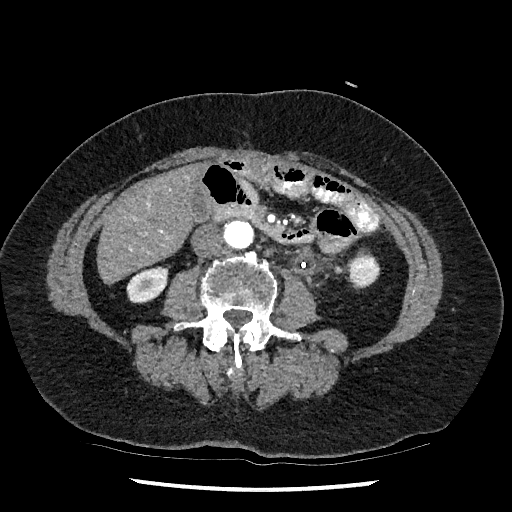 CT image; Abdomen

kidney: rect(350, 256, 378, 286); rect(127, 268, 166, 302) | liver: rect(98, 163, 202, 282)